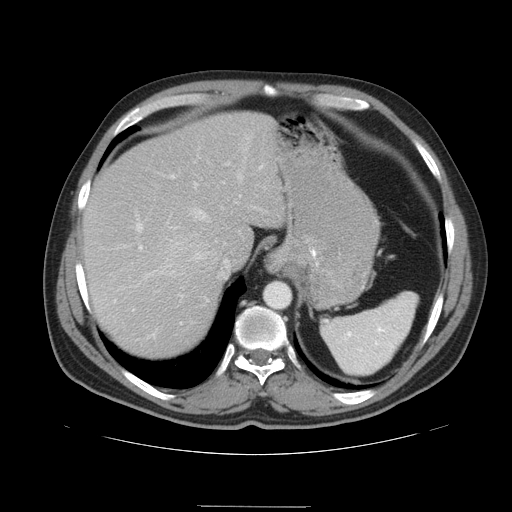
Abdomen; Image size 512x512; CT scan slice

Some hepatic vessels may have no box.
[15/19] hepatic vessel: (148,332,156,338), (226,163,228,165), (236,200,239,203), (260,166,262,168), (194,183,197,186), (137,218,141,231), (139,246,141,251), (179,295,183,298), (201,254,204,259), (170,227,175,228), (170,176,174,178), (238,174,242,179), (193,210,210,222), (218,260,229,278), (114,300,116,302) | liver tumor: (178,243,200,269)